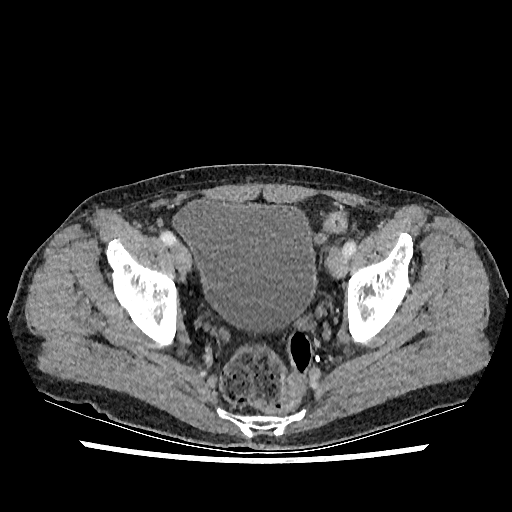 CT slice, Image size 512x512
Urinary bladder at x1=175 y1=198 x2=316 y2=332.